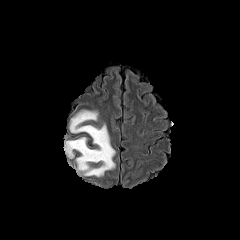
FLAIR MRI.
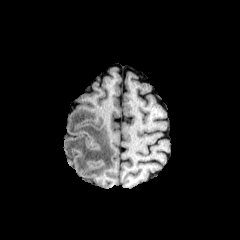
Same slice, T1-weighted magnetic resonance.
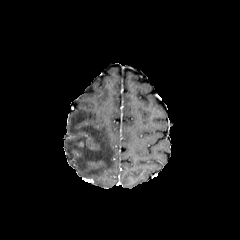
Post-contrast T1-weighted MRI.
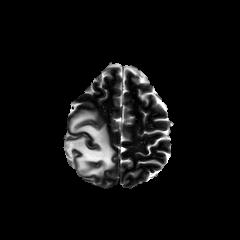
Same slice, T2-weighted MR image.
Brain
edema:
  - bbox(64, 110, 116, 176)